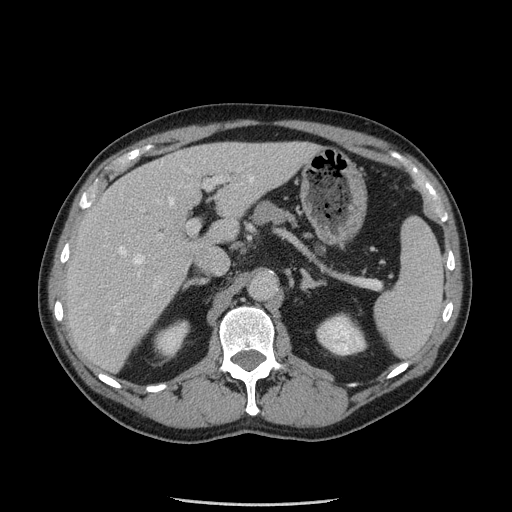

CT image. 512x512.

Findings:
- pancreas: [x1=251, y1=200, x2=328, y2=257]